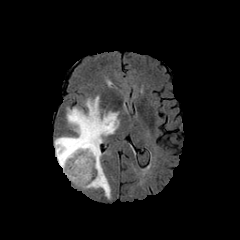
FLAIR MR.
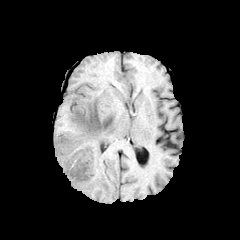
T1-weighted MR image.
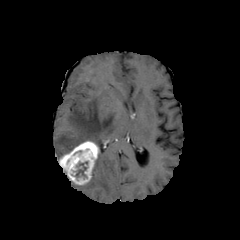
Post-contrast T1-weighted MRI of the same slice.
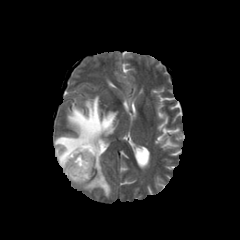
T2-weighted magnetic resonance.
Brain
Findings:
* enhancing tumor: <bbox>59, 141, 99, 185</bbox>
* edema: <bbox>79, 151, 112, 198</bbox>, <bbox>54, 96, 118, 161</bbox>